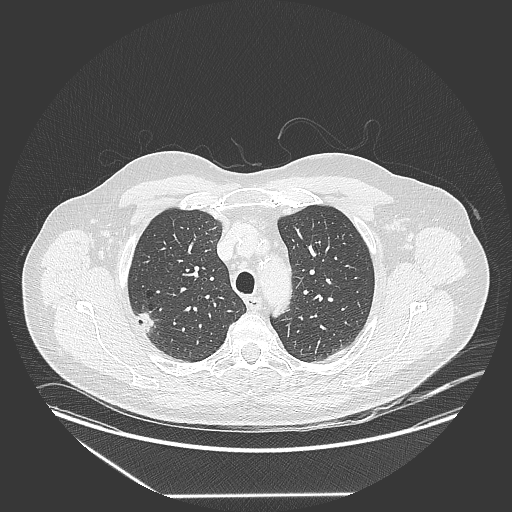 Lung, CT scan slice

Lung tumor: box(133, 308, 153, 336).